CT. Slice 24/168. 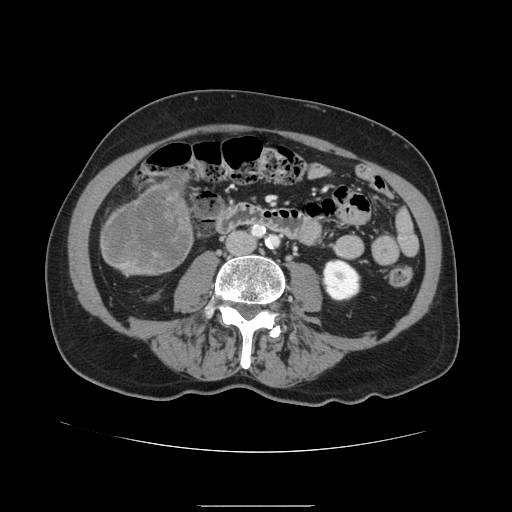
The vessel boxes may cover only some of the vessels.
liver tumor: left=105, top=176, right=189, bottom=270